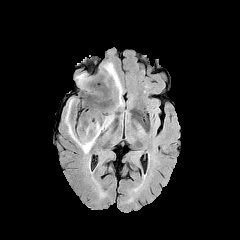
FLAIR MR image.
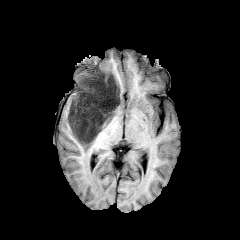
T1-weighted magnetic resonance.
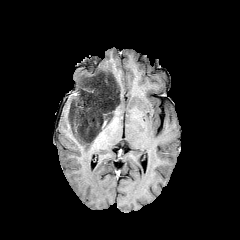
Post-contrast T1-weighted MR image of the same slice.
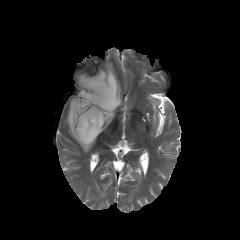
Same slice, T2-weighted MR.
Findings:
* edema: 92,77,105,108; 101,61,124,106; 76,73,86,84; 65,114,94,153
* non-enhancing tumor core: 74,71,120,141; 69,106,74,125